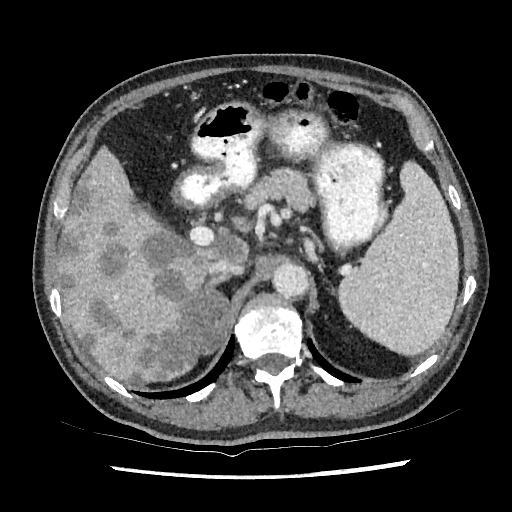

Image size 512x512. Liver. CT.

<segmentation>
  <liver_lesion>211:236:246:263, 67:181:95:221, 142:232:202:267, 89:269:194:377, 126:196:141:214, 94:222:128:279, 79:334:96:350, 60:226:80:261, 60:270:74:292, 128:372:141:380</liver_lesion>
  <liver>60:147:217:380, 240:239:250:258, 212:229:235:241</liver>
</segmentation>